Abdomen. Field of view 385 mm wide, 0.80 mm slice spacing. CT.
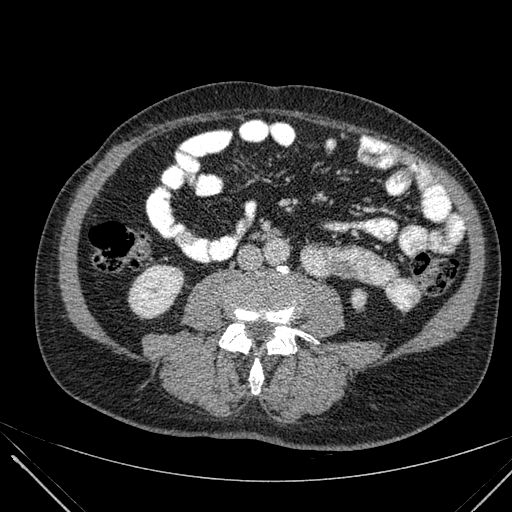
Kidney at left=129, top=265, right=182, bottom=317; left=352, top=290, right=364, bottom=306.